Slice index 22 | Image size 512x512 | Liver | Field of view 438 mm wide, 5.00 mm slice spacing | Computed tomography
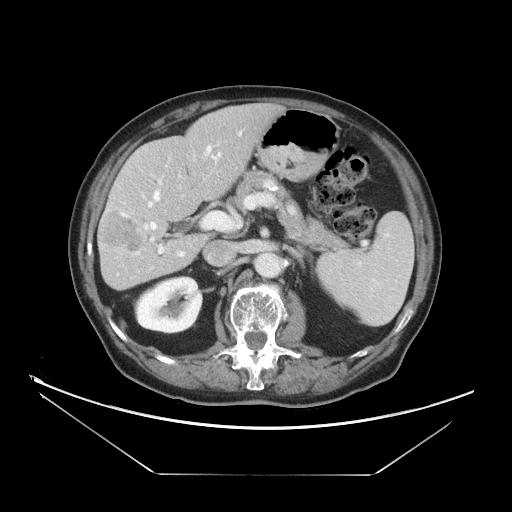
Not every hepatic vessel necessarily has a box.
<segmentation>
  <hepatic_vessel><box>238,132,240,135</box>, <box>158,246,164,253</box>, <box>214,153,219,160</box>, <box>179,252,183,255</box>, <box>148,191,159,207</box>, <box>151,236,153,240</box>, <box>150,222,156,228</box>, <box>208,147,209,151</box></hepatic_vessel>
  <liver_tumor><box>100,212,144,250</box></liver_tumor>
</segmentation>